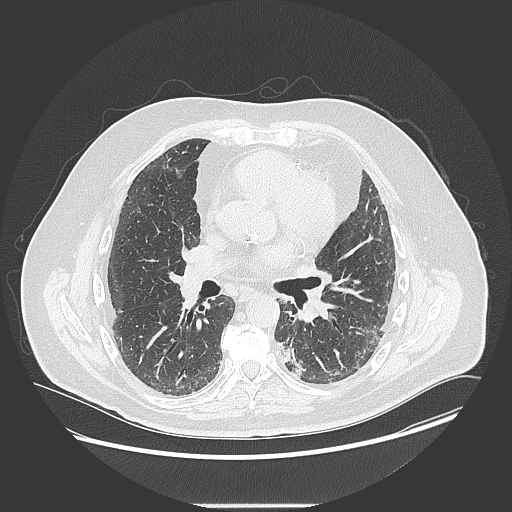 CT | Chest

lung_tumor:
  - (x1=275, y1=331, x2=307, y2=378)
  - (x1=277, y1=297, x2=292, y2=304)